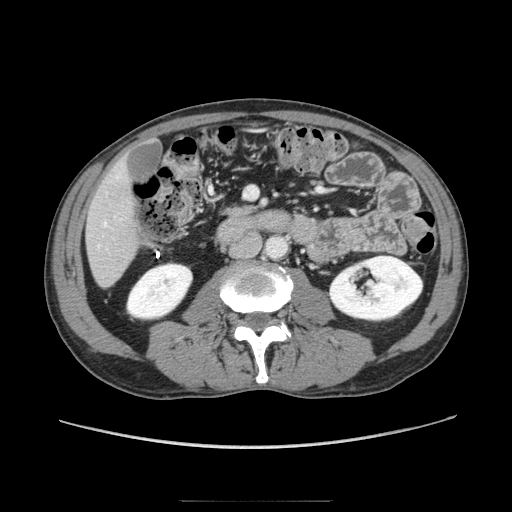 Computed tomography.
Pancreas at (224,206,250,216).